Hippocampus | MR 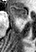
Anterior hippocampus: region(9, 5, 26, 20).